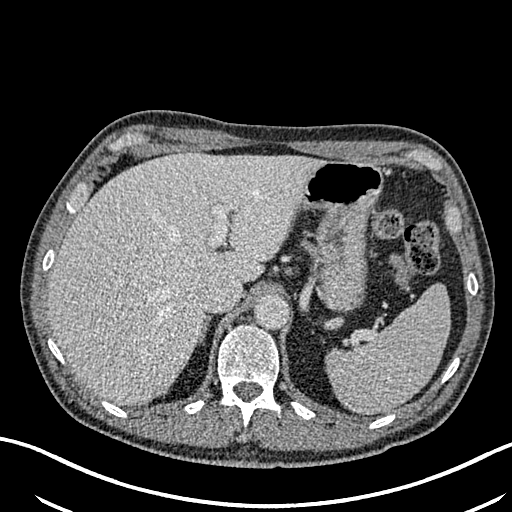 512x512 px | CT image
<segmentation>
  <liver>(left=49, top=154, right=325, bottom=405)</liver>
</segmentation>